CT; Image size 512x512; Slice index 35; Abdomen

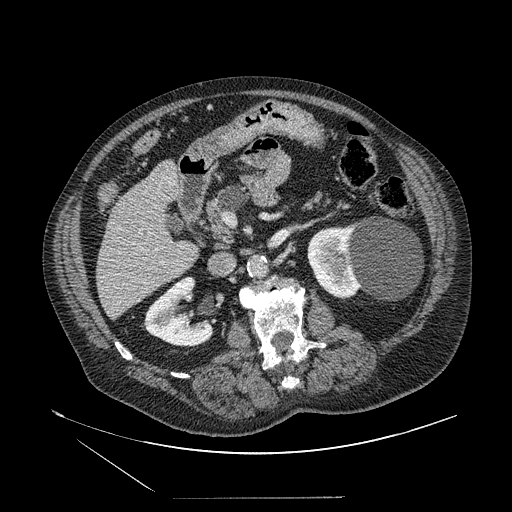

Pancreatic tumor: (x1=219, y1=185, x2=249, y2=210).
Pancreas: (x1=205, y1=187, x2=246, y2=245).